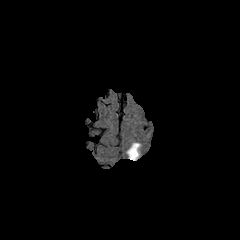
FLAIR MR.
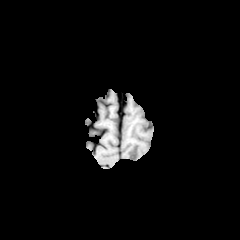
T1-weighted MR image.
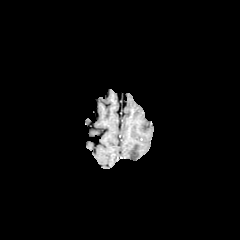
Post-contrast T1-weighted MR image.
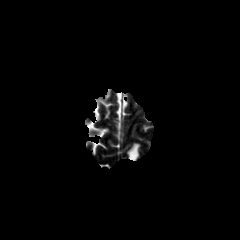
T2-weighted magnetic resonance.
Head
<segmentation>
  <edema>rect(127, 142, 140, 160)</edema>
</segmentation>